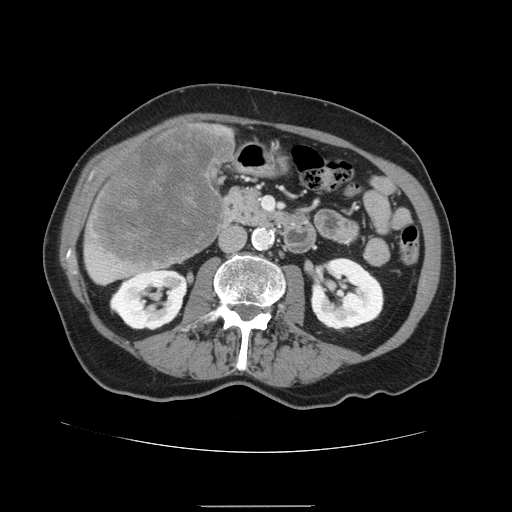
CT

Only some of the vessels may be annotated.
Liver tumor: bounding box bbox=[91, 126, 232, 266].